240x240 px
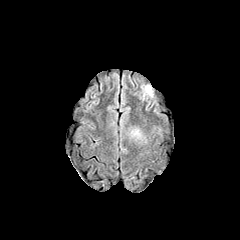
FLAIR MRI.
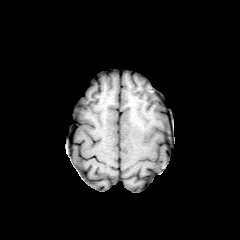
T1-weighted MR image.
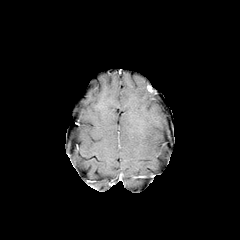
Post-contrast T1-weighted MRI.
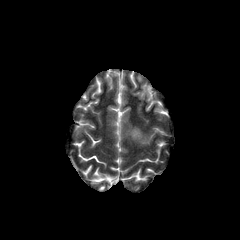
T2-weighted magnetic resonance.
edema: box(131, 129, 141, 139)